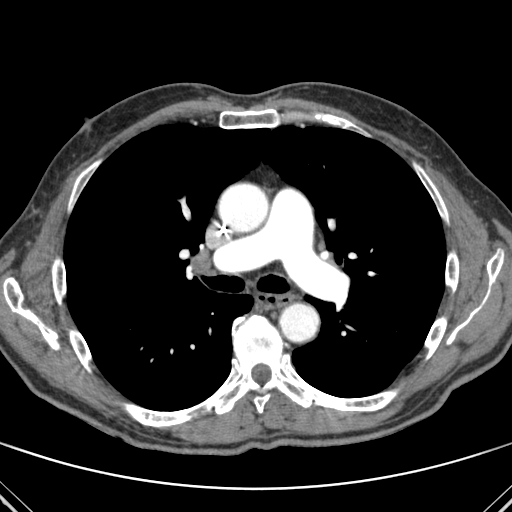 Computed tomography; 512x512 px

lung: bbox(64, 123, 445, 410) | bone: bbox(425, 317, 446, 359); bbox(487, 251, 503, 285); bbox(316, 115, 351, 128); bbox(414, 164, 448, 222); bbox(3, 277, 59, 349); bbox(219, 109, 279, 128); bbox(69, 330, 91, 371); bbox(52, 258, 65, 304); bbox(69, 161, 99, 207); bbox(445, 252, 458, 291); bbox(446, 296, 487, 344); bbox(123, 315, 397, 426)